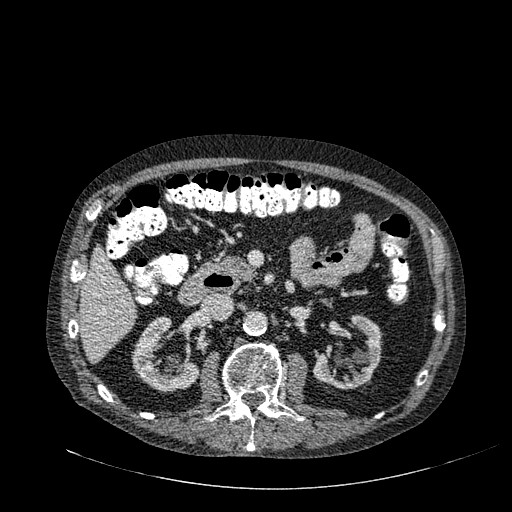

Computed tomography
Kidney at box=[329, 321, 351, 338]; box=[313, 314, 382, 389]; box=[131, 317, 199, 391].
Liver at box=[81, 247, 135, 362].